Slice 20 of 33, Liver, Image size 512x512, CT slice 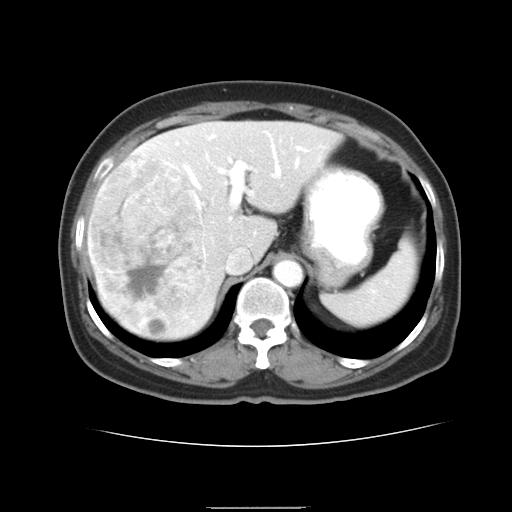

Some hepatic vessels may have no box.
The liver tumor lies within box(89, 155, 205, 338). 10 hepatic vessel regions are bounded by box(166, 163, 174, 167); box(228, 216, 231, 222); box(218, 162, 243, 209); box(199, 201, 204, 209); box(296, 147, 306, 151); box(207, 135, 214, 139); box(267, 133, 279, 177); box(294, 159, 298, 165); box(184, 166, 198, 186); box(227, 158, 230, 161).